Liver. Image size 512x512. Slice 98 of 161. CT image.
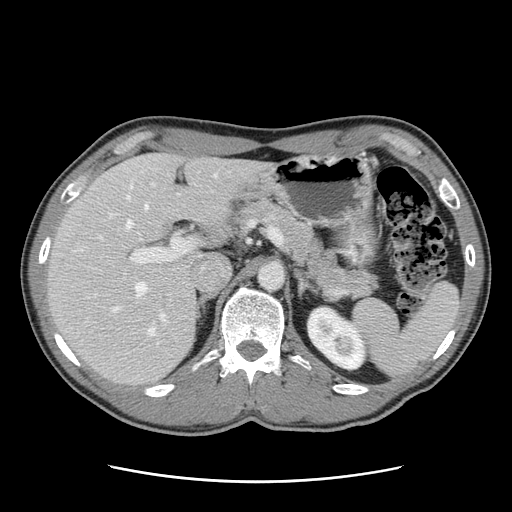

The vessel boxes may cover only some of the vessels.
15 hepatic vessel regions appear at [151, 183, 153, 184], [126, 195, 129, 198], [135, 282, 145, 295], [111, 307, 118, 310], [148, 327, 154, 334], [77, 250, 80, 250], [130, 184, 131, 187], [125, 220, 131, 228], [153, 322, 154, 324], [214, 173, 216, 176], [98, 236, 101, 238], [145, 205, 147, 208], [130, 257, 134, 260], [109, 213, 112, 216], [160, 314, 164, 320].